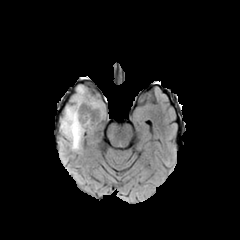
FLAIR magnetic resonance.
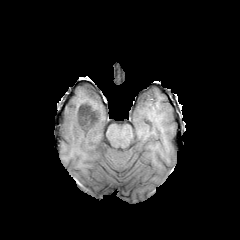
Same slice, T1-weighted MR image.
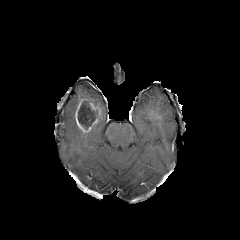
Post-contrast T1-weighted MR of the same slice.
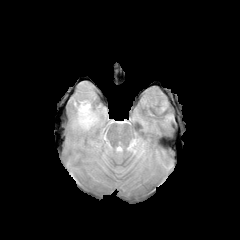
Same slice, T2-weighted MRI.
Head | Image size 240x240
2 edema regions are located at 62,86,104,150; 88,114,101,130. The non-enhancing tumor core appears at 78,103,101,131. The enhancing tumor is located at 75,104,85,131.